CT scan slice. Slice index 513. Field of view 700x700 mm.

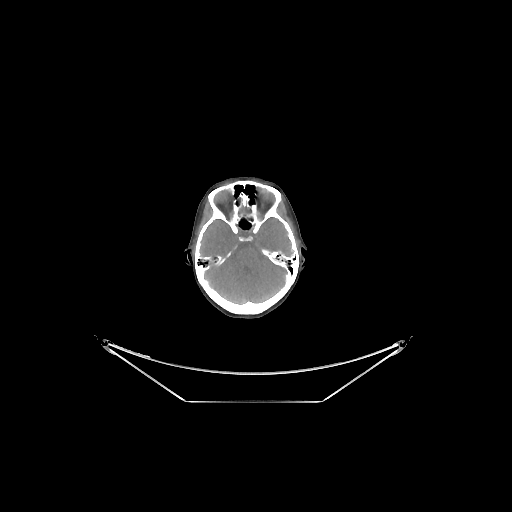

<segmentation>
  <brain>199:217:293:304, 237:197:253:219</brain>
</segmentation>